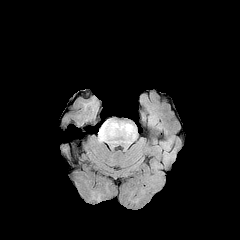
FLAIR MRI.
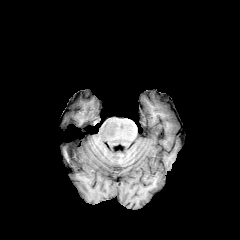
T1-weighted MR image of the same slice.
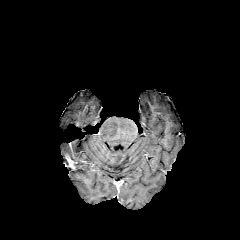
Same slice, post-contrast T1-weighted MRI.
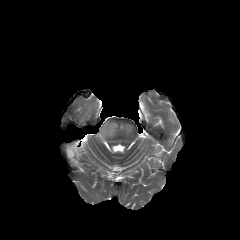
T2-weighted MR image.
Head. 240x240.
Edema = 100 122 111 135.